Brain
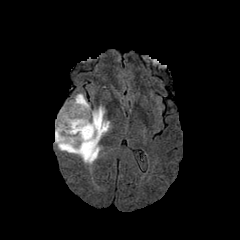
FLAIR MRI.
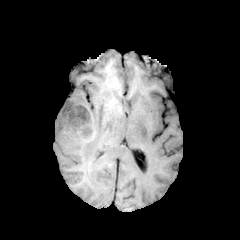
T1-weighted MR image.
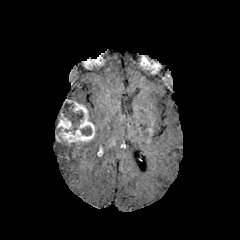
Post-contrast T1-weighted MRI.
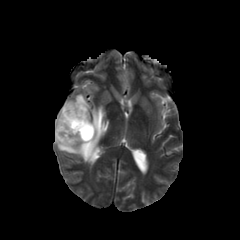
T2-weighted magnetic resonance of the same slice.
non-enhancing_tumor_core:
  - 61, 103, 92, 135
enhancing_tumor:
  - 55, 100, 94, 143
edema:
  - 55, 93, 110, 165